CT | 512x512 px | Slice 53 of 97
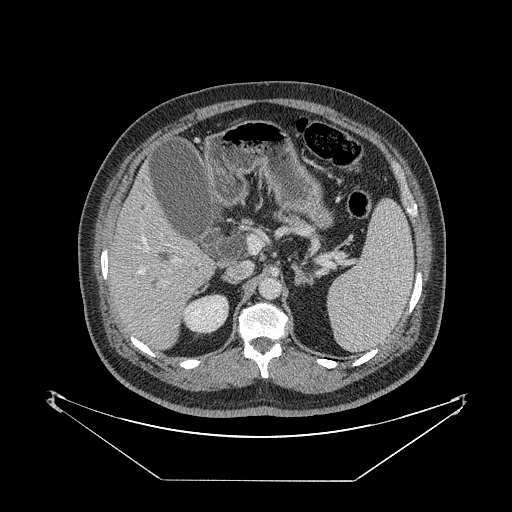 {"pancreas": ["<box>277,214,319,248</box>"]}